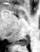

MRI.

posterior_hippocampus:
  - [17, 37, 29, 46]